Slice 56 of 164, Abdomen, Computed tomography
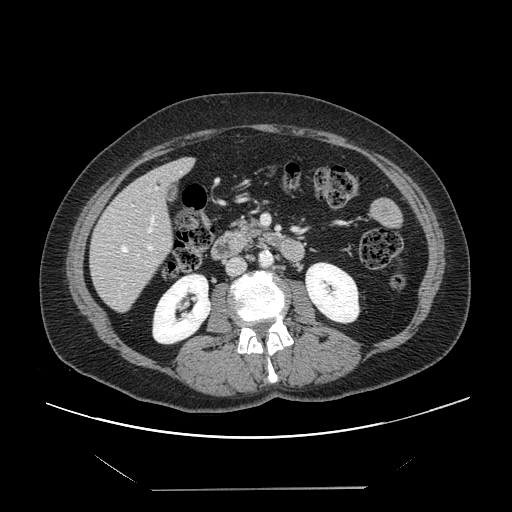

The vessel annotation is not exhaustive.
Hepatic vessel = {"x1": 147, "y1": 214, "x2": 155, "y2": 232}, {"x1": 155, "y1": 188, "x2": 157, "y2": 189}, {"x1": 147, "y1": 244, "x2": 153, "y2": 250}, {"x1": 120, "y1": 245, "x2": 128, "y2": 254}, {"x1": 137, "y1": 254, "x2": 139, "y2": 256}, {"x1": 121, "y1": 283, "x2": 124, "y2": 286}.